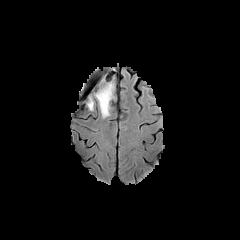
FLAIR MRI.
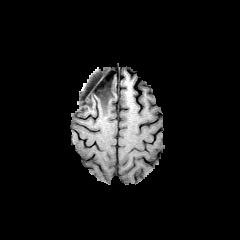
T1-weighted MRI.
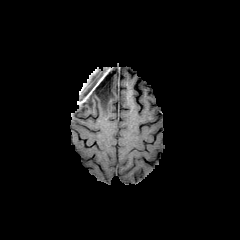
Post-contrast T1-weighted MR.
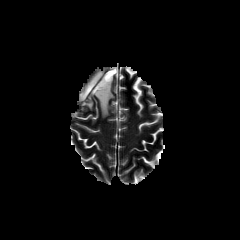
Same slice, T2-weighted MRI.
240x240 px.
Edema: bounding box 86, 94, 111, 117; 102, 78, 115, 111.
Non-enhancing tumor core: bounding box 84, 94, 95, 107; 91, 79, 111, 114.